FLAIR magnetic resonance.
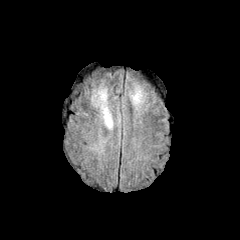
T1-weighted magnetic resonance.
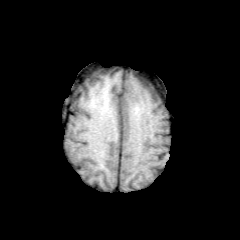
Post-contrast T1-weighted magnetic resonance.
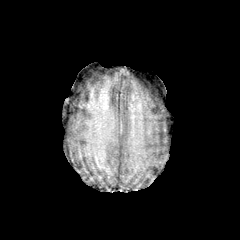
T2-weighted MRI.
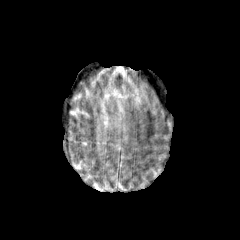
Head. 240x240 px.
2 edema regions are bounded by x1=131, y1=89, x2=141, y2=103; x1=100, y1=91, x2=112, y2=128.